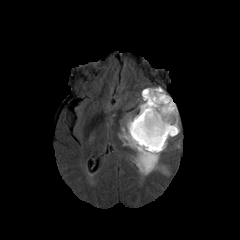
FLAIR MR image.
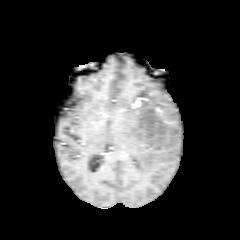
T1-weighted MR.
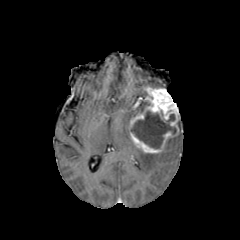
Post-contrast T1-weighted MRI.
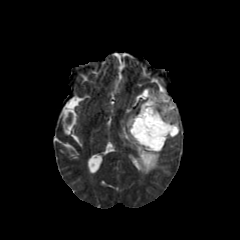
T2-weighted MRI of the same slice.
Edema = x1=122, y1=115, x2=170, y2=175.
Non-enhancing tumor core = x1=131, y1=111, x2=176, y2=148.
Enhancing tumor = x1=128, y1=87, x2=179, y2=153.